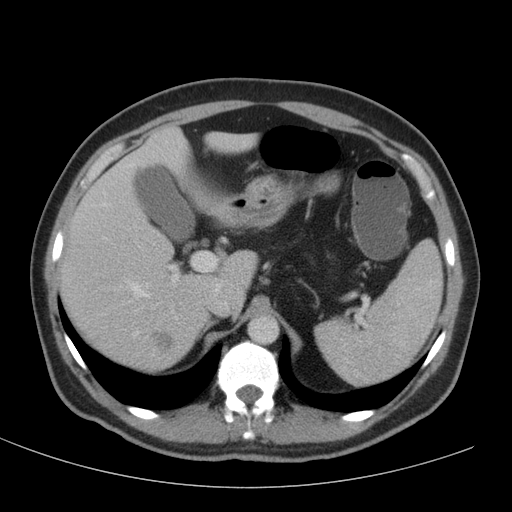 CT image | 512x512
The liver lesion lies within {"x1": 150, "y1": 331, "x2": 176, "y2": 355}. 3 liver regions are bounded by {"x1": 57, "y1": 127, "x2": 255, "y2": 368}, {"x1": 207, "y1": 135, "x2": 254, "y2": 151}, {"x1": 216, "y1": 203, "x2": 228, "y2": 214}.